Liver; Slice index 57; Computed tomography
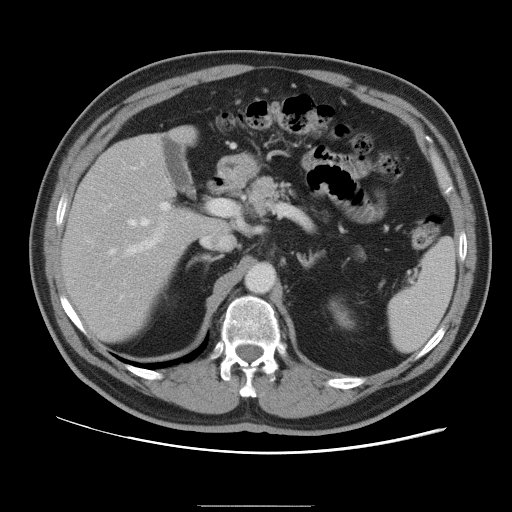
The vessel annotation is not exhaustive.
14 hepatic vessel regions are located at (left=139, top=217, right=150, bottom=225), (left=187, top=215, right=190, bottom=217), (left=128, top=219, right=137, bottom=225), (left=123, top=280, right=125, bottom=284), (left=132, top=167, right=136, bottom=169), (left=125, top=217, right=167, bottom=255), (left=160, top=202, right=169, bottom=210), (left=108, top=204, right=111, bottom=206), (left=103, top=208, right=105, bottom=211), (left=140, top=157, right=143, bottom=164), (left=97, top=283, right=98, bottom=286), (left=85, top=240, right=93, bottom=243), (left=109, top=248, right=115, bottom=254), (left=120, top=295, right=122, bottom=298).